Brain, Field of view 240 mm wide, 1.00 mm slice spacing
FLAIR MR.
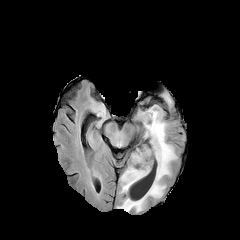
T1-weighted MR image.
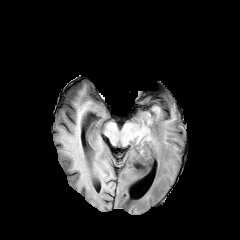
Post-contrast T1-weighted MR image.
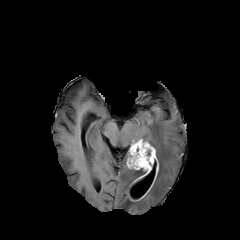
T2-weighted magnetic resonance.
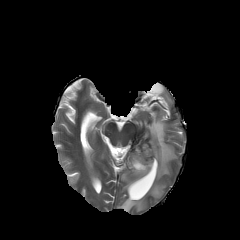
2 edema regions are bounded by l=120, t=168, r=141, b=194; l=118, t=106, r=176, b=212. The enhancing tumor lies within l=129, t=154, r=151, b=173. The non-enhancing tumor core is bounded by l=127, t=141, r=159, b=172.